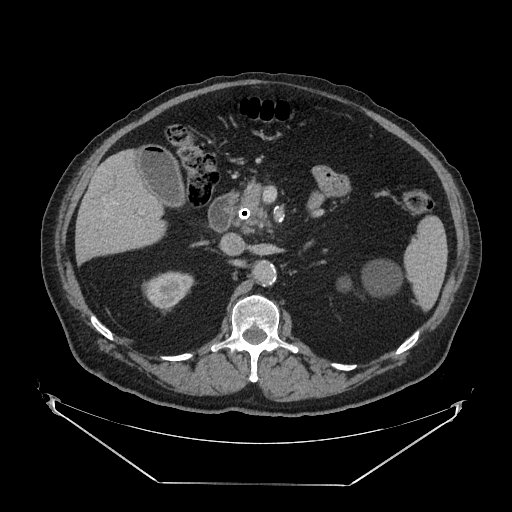
Abdomen, CT scan slice
Findings:
- pancreas: rect(240, 185, 267, 225)